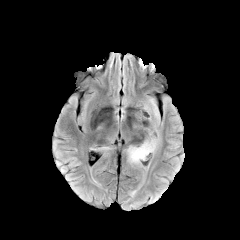
FLAIR MR.
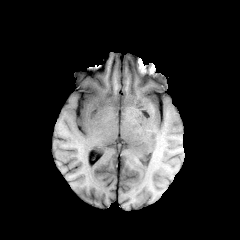
T1-weighted MR.
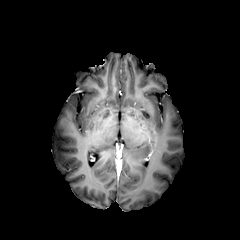
Post-contrast T1-weighted magnetic resonance.
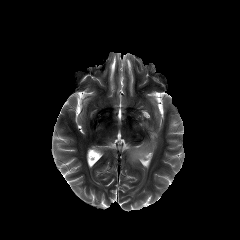
T2-weighted MRI of the same slice.
Head
edema: (left=144, top=97, right=159, bottom=123), (left=127, top=132, right=160, bottom=163)